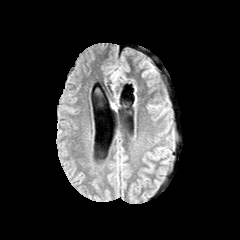
FLAIR MR.
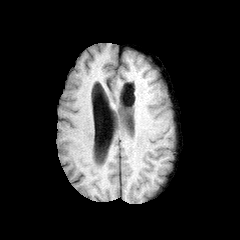
T1-weighted MRI of the same slice.
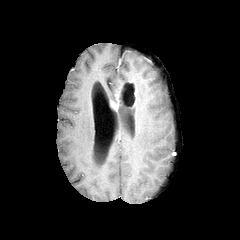
Same slice, post-contrast T1-weighted MR image.
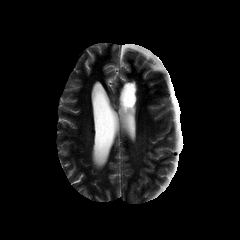
T2-weighted MR image.
Brain.
The edema is bounded by bbox=[111, 71, 118, 82].